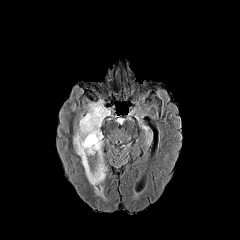
FLAIR MR.
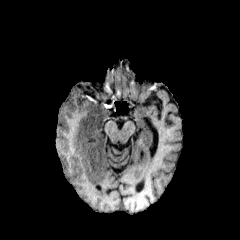
T1-weighted magnetic resonance.
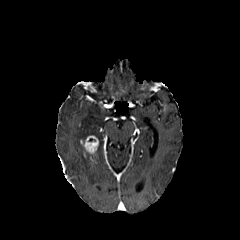
Same slice, post-contrast T1-weighted MRI.
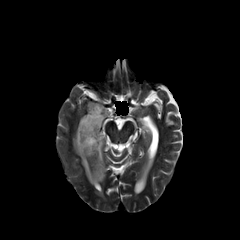
Same slice, T2-weighted MR image.
Head.
<segmentation>
  <edema>bbox=[73, 102, 110, 186]</edema>
  <enhancing_tumor>bbox=[83, 136, 98, 152]</enhancing_tumor>
</segmentation>